240x240
FLAIR MR.
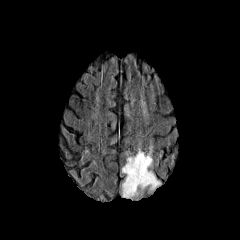
T1-weighted MR.
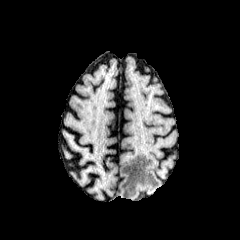
Post-contrast T1-weighted MR image.
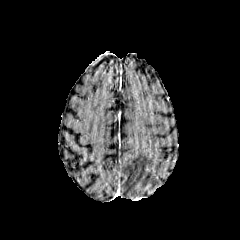
T2-weighted magnetic resonance.
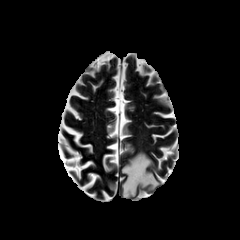
The edema is bounded by 118 151 161 200.